512x512 px. CT image.
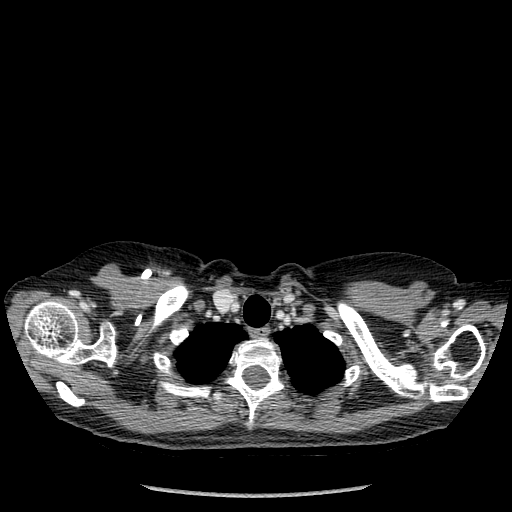 Annotated regions:
* bone: 150, 284, 188, 331; 213, 393, 221, 399; 169, 327, 188, 344; 433, 324, 485, 380; 153, 353, 170, 373; 226, 337, 283, 426; 338, 303, 468, 402; 56, 381, 84, 406; 160, 382, 209, 397; 24, 300, 116, 366; 323, 330, 342, 345; 343, 365, 360, 386
* lung: 243, 295, 270, 326; 274, 324, 344, 394; 174, 322, 246, 383